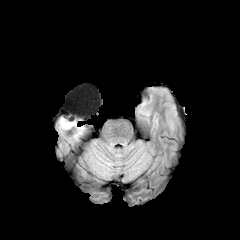
FLAIR MR image.
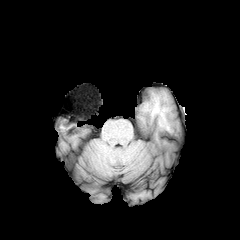
Same slice, T1-weighted MRI.
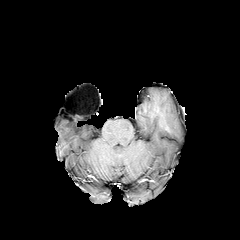
Post-contrast T1-weighted MR.
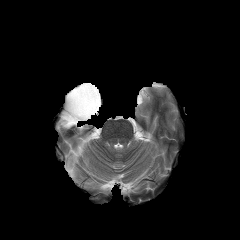
T2-weighted MR.
Edema: 74:128:83:141, 56:117:75:131.
Non-enhancing tumor core: 60:115:78:125.